Slice 408/683, 512x512, CT, Abdomen 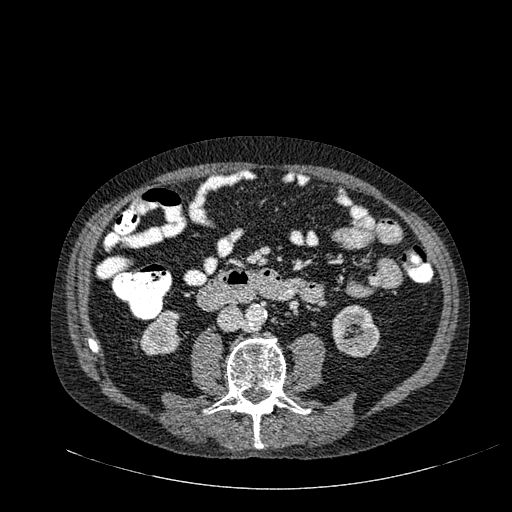
<segmentation>
  <kidney>left=140, top=310, right=181, bottom=355; left=332, top=305, right=379, bottom=357</kidney>
</segmentation>